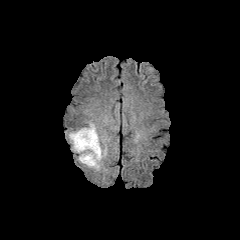
FLAIR MR image.
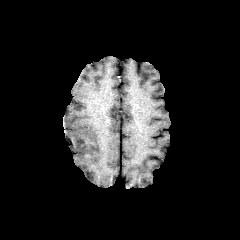
T1-weighted MRI.
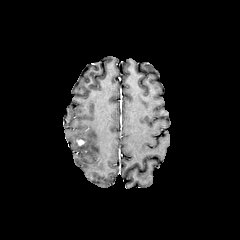
Post-contrast T1-weighted MR image.
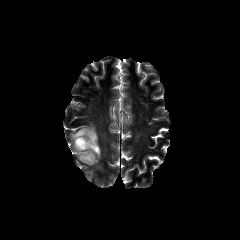
T2-weighted MR.
Head
non-enhancing tumor core: [x1=76, y1=143, x2=86, y2=154] | edema: [x1=69, y1=122, x2=105, y2=170]